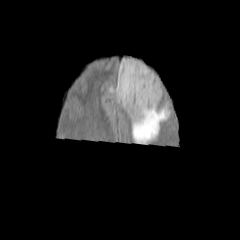
FLAIR MR image.
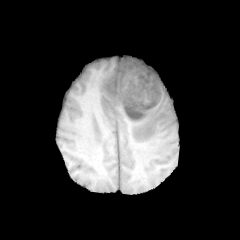
Same slice, T1-weighted MR image.
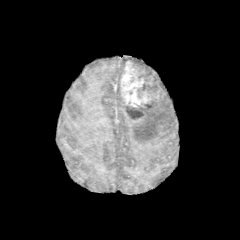
Post-contrast T1-weighted MR of the same slice.
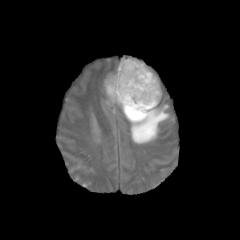
T2-weighted MR.
240x240, Head
The non-enhancing tumor core is at box=[124, 60, 162, 119]. The enhancing tumor is at box=[119, 61, 159, 107]. 2 edema regions are located at box=[118, 96, 169, 143]; box=[102, 56, 145, 103].